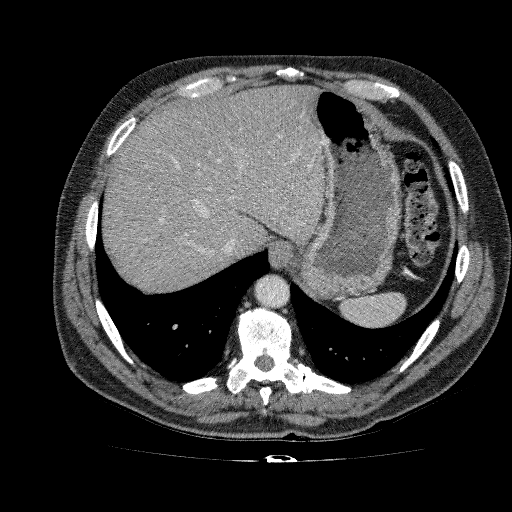
CT, Abdomen
Segmented structures:
• liver: box(102, 84, 324, 293)